Liver | CT image | Slice 483 of 856

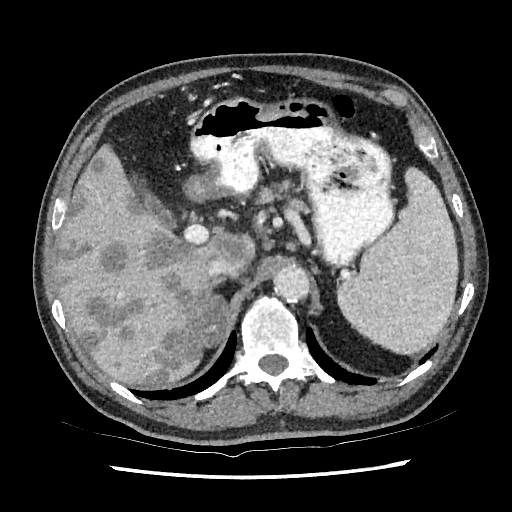

{
  "focal_liver_lesion": [
    "x1=91 y1=158 x2=105 y2=174",
    "x1=142 y1=329 x2=152 y2=339",
    "x1=211 y1=234 x2=247 y2=264",
    "x1=126 y1=192 x2=146 y2=216",
    "x1=65 y1=189 x2=86 y2=223",
    "x1=99 y1=242 x2=129 y2=274",
    "x1=145 y1=229 x2=196 y2=268",
    "x1=146 y1=272 x2=201 y2=383",
    "x1=57 y1=267 x2=75 y2=292",
    "x1=58 y1=242 x2=91 y2=263",
    "x1=79 y1=296 x2=142 y2=351"
  ],
  "liver": [
    "x1=220 y1=232 x2=253 y2=274",
    "x1=166 y1=358 x2=199 y2=382",
    "x1=57 y1=144 x2=215 y2=383"
  ]
}